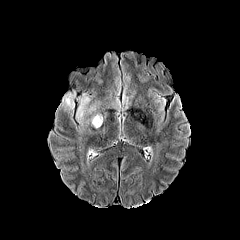
FLAIR MR.
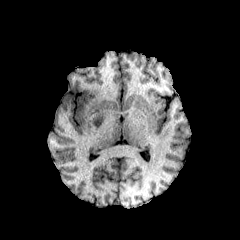
T1-weighted MRI.
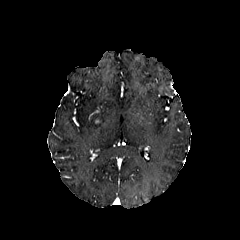
Post-contrast T1-weighted MRI.
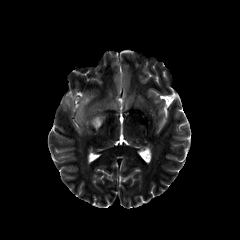
T2-weighted magnetic resonance.
Head, 240x240
{
  "edema": [
    "(60,95,74,119)",
    "(105,96,120,113)",
    "(75,94,105,133)"
  ]
}